Slice index 310. CT.

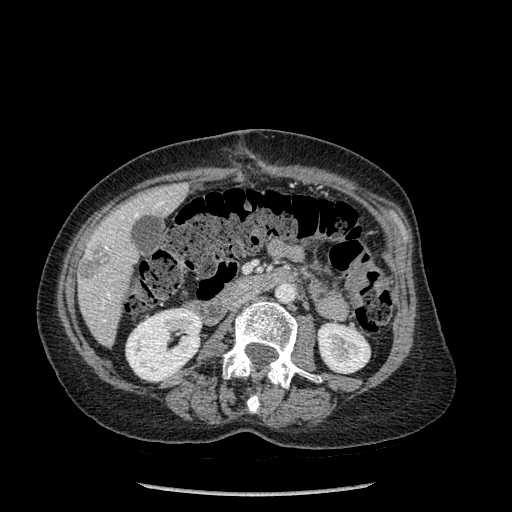 The liver lies within left=77, top=183, right=188, bottom=345. 2 bone regions appear at left=223, top=301, right=314, bottom=388; left=247, top=394, right=259, bottom=412. 2 kidney regions are located at left=126, top=308, right=201, bottom=380; left=318, top=324, right=369, bottom=373. The hepatic lesion is bounded by left=80, top=248, right=109, bottom=277.